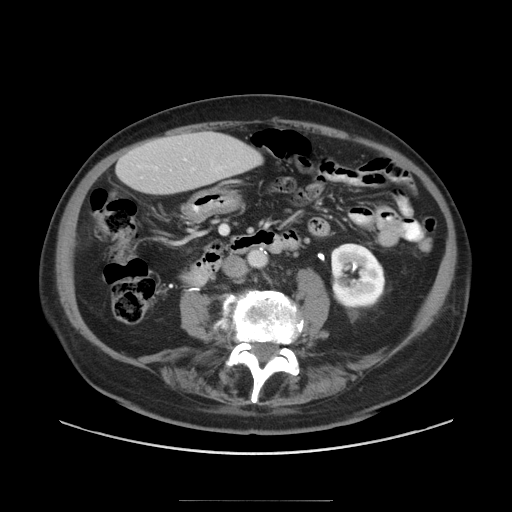 CT image | Liver
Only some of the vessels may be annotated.
Hepatic vessel at [x1=184, y1=159, x2=186, y2=160], [x1=192, y1=168, x2=194, y2=170], [x1=156, y1=167, x2=157, y2=168].